FLAIR MRI.
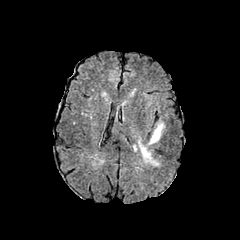
T1-weighted MR.
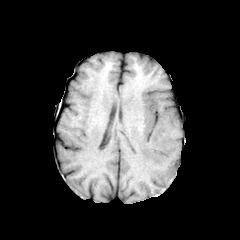
Post-contrast T1-weighted MR image.
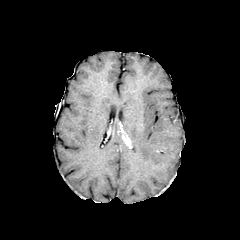
T2-weighted MR image.
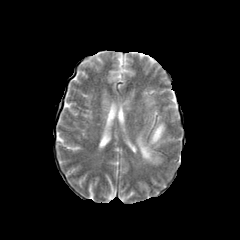
The edema is at left=132, top=121, right=165, bottom=166.